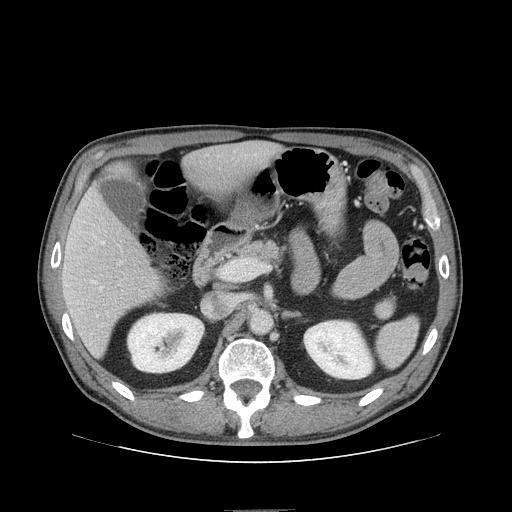

Abdomen. CT scan slice.
Annotated regions:
* pancreas: x1=242, y1=241, x2=281, y2=262